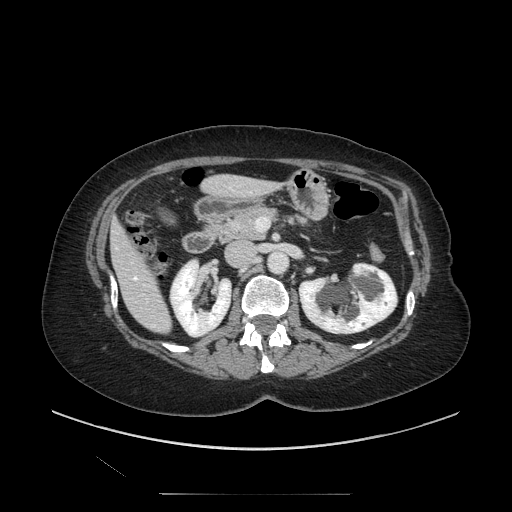

Abdomen; Computed tomography
* pancreas: 219 207 278 243, 288 216 306 226